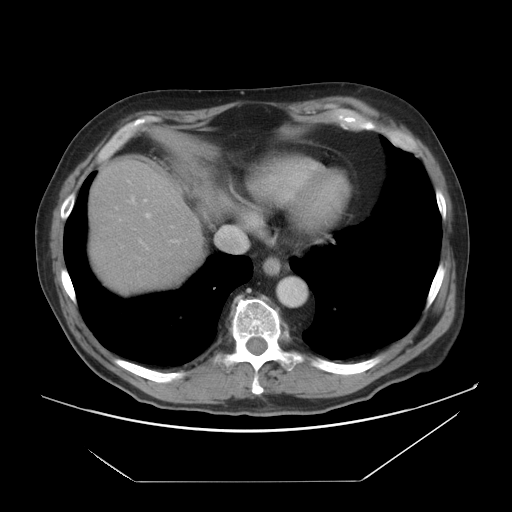
CT slice

5 liver regions are bounded by region(172, 145, 238, 227); region(175, 169, 192, 181); region(249, 185, 263, 195); region(229, 184, 245, 202); region(89, 155, 203, 294).